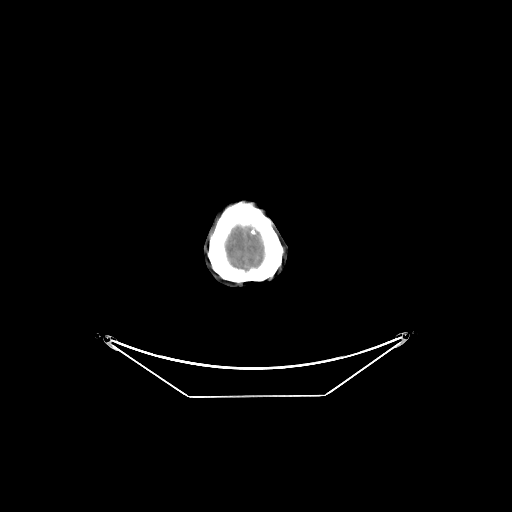 CT slice, Brain
<segmentation>
  <brain>226,227,263,269</brain>
</segmentation>